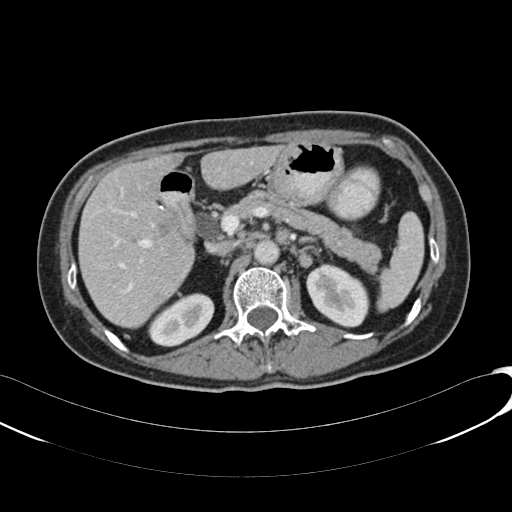

512x512 px | CT slice | Liver

Findings:
* kidney: box=[307, 265, 366, 325]; box=[150, 295, 213, 345]
* liver: box=[79, 153, 193, 327]; box=[201, 146, 282, 189]
* focal liver lesion: box=[157, 220, 175, 236]; box=[154, 294, 164, 301]